CT image. Slice 61 of 83. 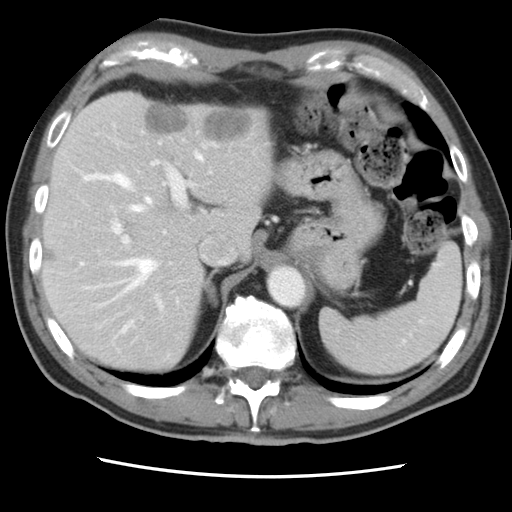
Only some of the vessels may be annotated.
{"partial": true, "hepatic_vessel": {"n_total": 18, "boxes": ["box(156, 294, 162, 308)", "box(146, 197, 151, 203)", "box(132, 205, 143, 210)", "box(152, 160, 158, 164)", "box(101, 303, 105, 305)", "box(163, 230, 166, 233)", "box(123, 236, 129, 243)", "box(120, 321, 133, 333)", "box(80, 262, 83, 264)", "box(196, 153, 201, 159)", "box(81, 173, 131, 187)", "box(121, 259, 156, 289)", "box(113, 221, 121, 233)", "box(203, 144, 205, 147)", "box(164, 168, 191, 203)"]}, "liver_tumor": ["box(145, 105, 188, 133)", "box(204, 110, 250, 140)"]}